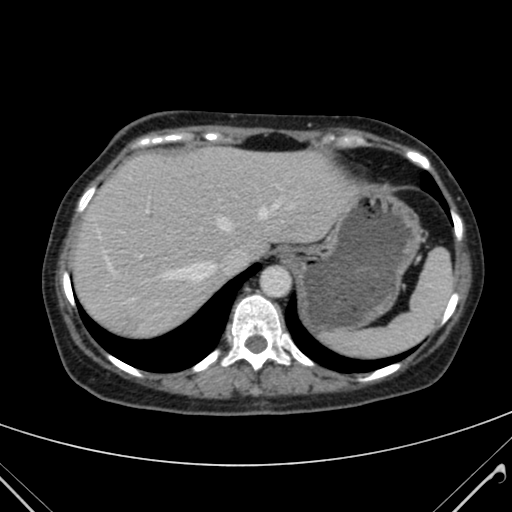
512x512 px; CT image

liver: [74, 148, 347, 336]